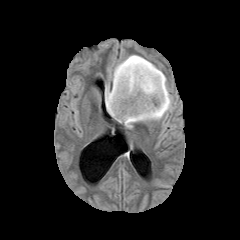
FLAIR magnetic resonance.
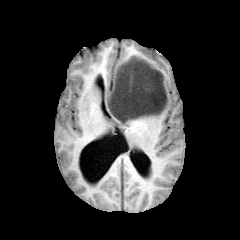
T1-weighted MR image.
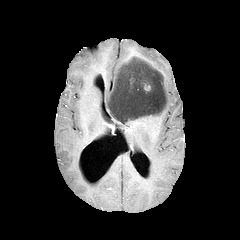
Same slice, post-contrast T1-weighted MR.
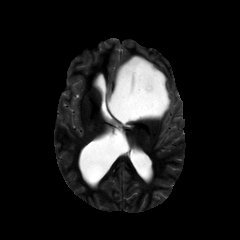
T2-weighted magnetic resonance.
240x240 px
The edema is bounded by {"x1": 104, "y1": 53, "x2": 173, "y2": 129}. The non-enhancing tumor core is located at {"x1": 107, "y1": 57, "x2": 167, "y2": 122}.